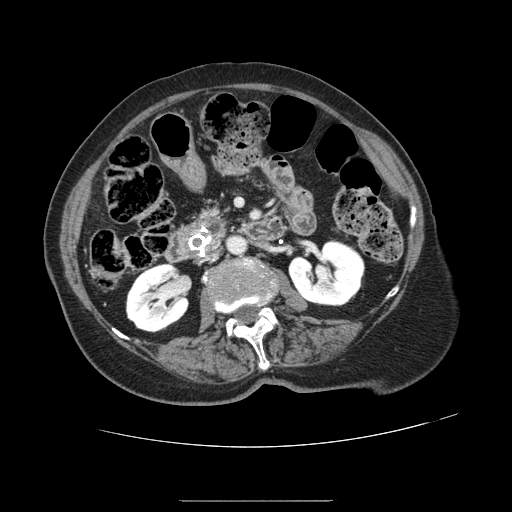
CT
Findings:
• pancreas: l=185, t=207, r=228, b=255